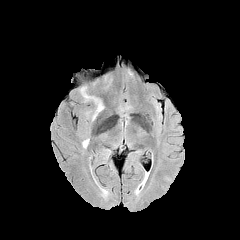
FLAIR MR.
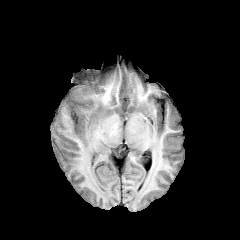
Same slice, T1-weighted MRI.
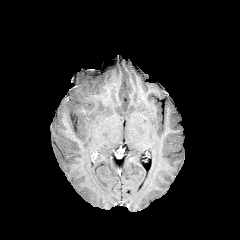
Post-contrast T1-weighted MRI.
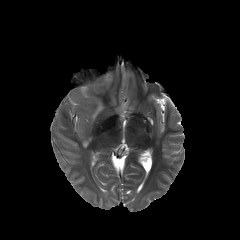
T2-weighted MRI of the same slice.
Brain
Edema: [80,87,103,120], [103,77,112,89].